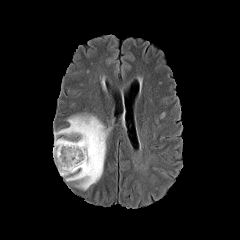
FLAIR magnetic resonance.
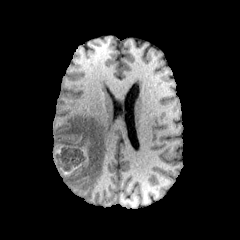
T1-weighted magnetic resonance of the same slice.
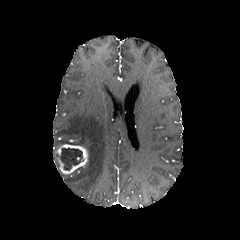
Same slice, post-contrast T1-weighted MR.
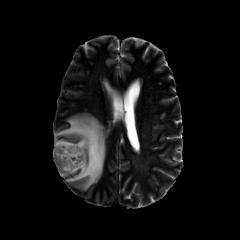
T2-weighted MR image of the same slice.
Head | 240x240
non-enhancing_tumor_core:
  - 61:147:82:171
  - 53:148:61:174
enhancing_tumor:
  - 56:144:88:175
edema:
  - 53:114:110:190